240x240 px | Slice 121 of 155 | Brain
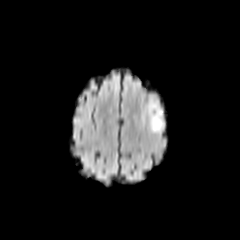
FLAIR MR.
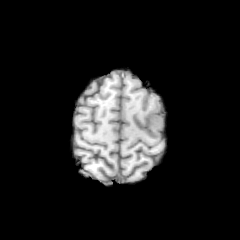
T1-weighted MRI.
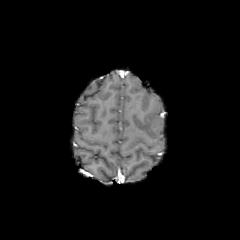
Same slice, post-contrast T1-weighted MRI.
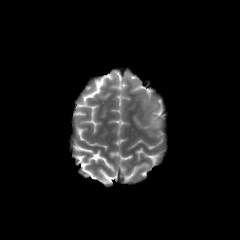
T2-weighted MRI.
edema: (144,102,165,131)